CT
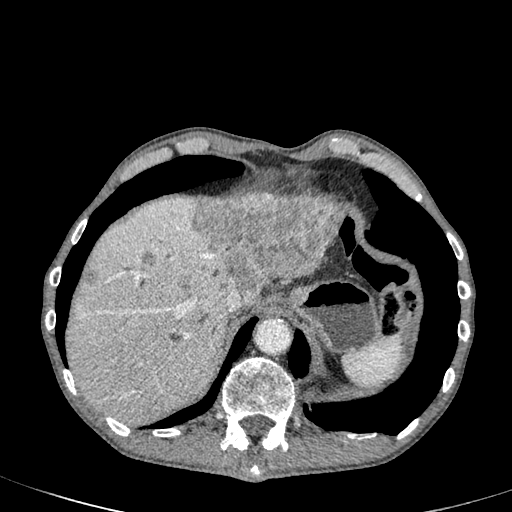

4 liver lesion regions appear at 84,269,95,282; 194,194,343,307; 143,252,154,265; 180,277,189,288. 2 liver regions are bounded by 68,198,237,423; 269,276,302,281.